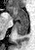
Medial temporal lobe | MRI
posterior hippocampus: [15,21,28,34] | anterior hippocampus: [8,7,28,20]